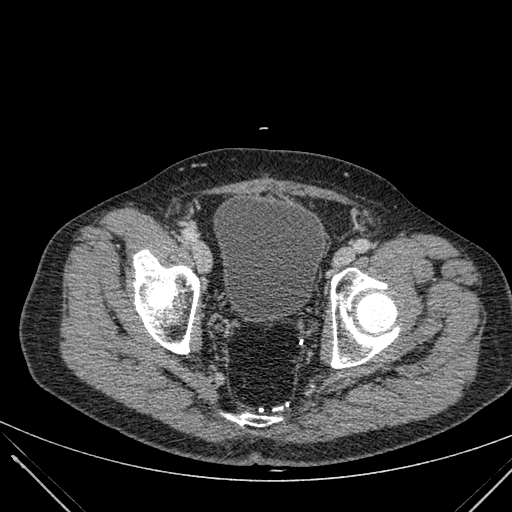
CT scan slice
Urinary bladder — box(213, 198, 326, 318).